512x512 px. Abdomen. CT. Field of view 403x403 mm.
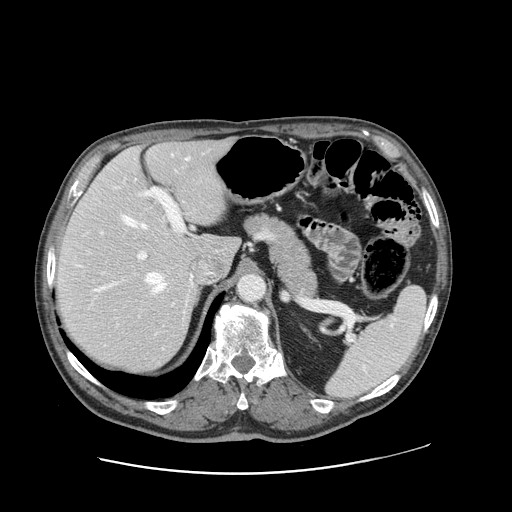

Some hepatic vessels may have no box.
hepatic_vessel:
  - 146:273:164:291
  - 185:157:189:159
  - 139:252:146:258
  - 139:224:145:228
  - 145:192:148:194
  - 123:216:135:225
  - 94:286:108:290
liver_tumor:
  - 139:143:148:149